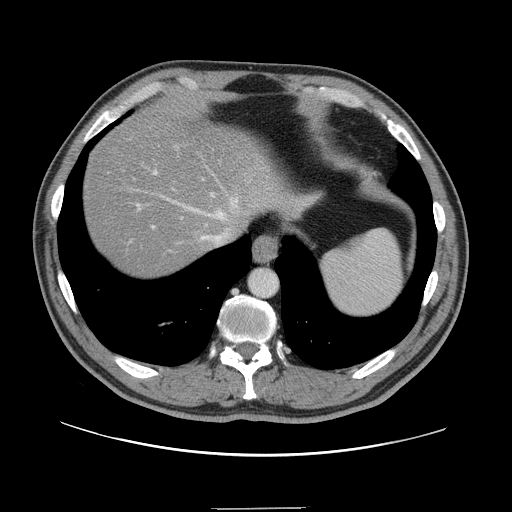
CT slice. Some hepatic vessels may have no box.
Annotated regions:
* hepatic vessel: x1=202, y1=236, x2=220, y2=243; x1=182, y1=205, x2=225, y2=218; x1=232, y1=198, x2=237, y2=208; x1=152, y1=226, x2=154, y2=228; x1=153, y1=171, x2=157, y2=174; x1=212, y1=193, x2=214, y2=196; x1=138, y1=204, x2=142, y2=211; x1=161, y1=196, x2=171, y2=201